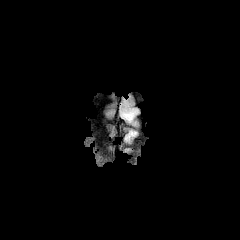
FLAIR MRI.
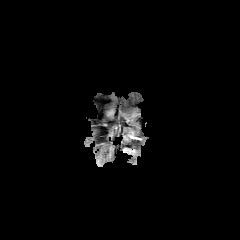
T1-weighted MR image.
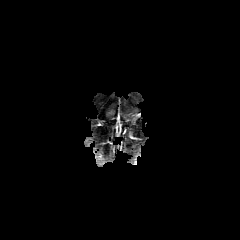
Post-contrast T1-weighted MR image.
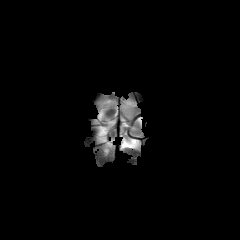
Same slice, T2-weighted MRI.
Head. 240x240 px.
<segmentation>
  <edema><bbox>124, 128, 137, 139</bbox>, <bbox>120, 98, 139, 117</bbox></edema>
  <non-enhancing_tumor_core><bbox>122, 109, 133, 123</bbox></non-enhancing_tumor_core>
</segmentation>